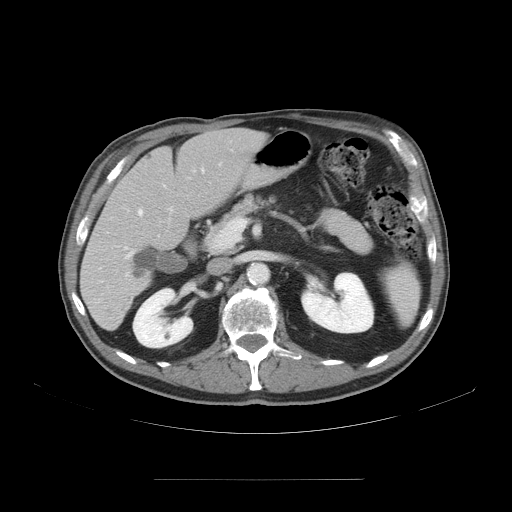

Computed tomography. Image size 512x512.
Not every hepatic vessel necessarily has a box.
hepatic_vessel:
  - x1=212, y1=217, x2=240, y2=248
  - x1=137, y1=208, x2=143, y2=216
  - x1=124, y1=247, x2=133, y2=258
  - x1=201, y1=167, x2=204, y2=172
  - x1=193, y1=170, x2=194, y2=171